CT slice; Slice 21 of 57; Image width 431 mm

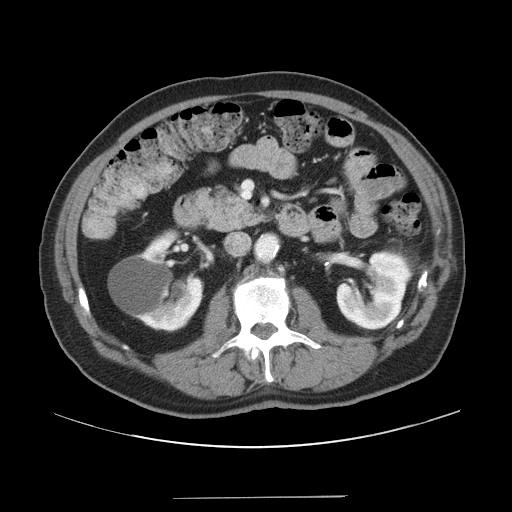

<segmentation>
  <pancreas>(194, 186, 271, 232)</pancreas>
</segmentation>